CT scan slice, Field of view 373 mm wide, 0.80 mm slice spacing, 512x512 px 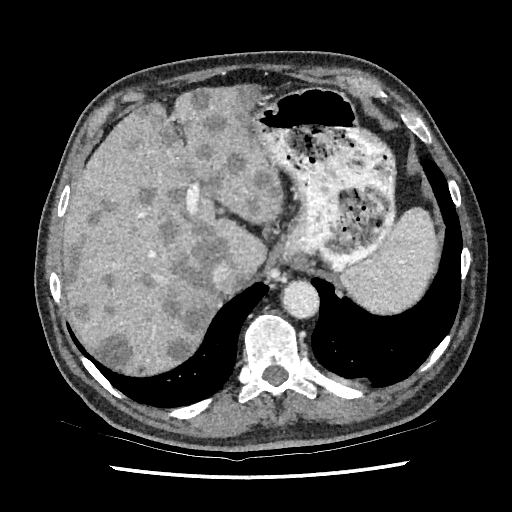

[15/20] hepatic lesion: 64,238,87,286; 166,185,186,214; 202,116,225,131; 89,198,116,224; 161,131,177,145; 246,170,277,212; 196,144,214,160; 205,153,245,190; 131,187,157,206; 190,91,209,108; 93,334,133,368; 137,274,153,287; 71,301,90,319; 163,220,234,360; 158,211,180,243 | liver: 63,86,281,373; 188,330,205,354; 209,296,222,322